FLAIR MR.
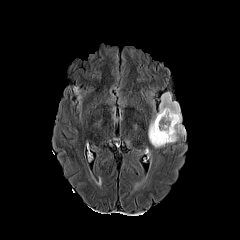
T1-weighted MRI.
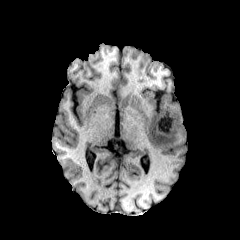
Post-contrast T1-weighted MRI.
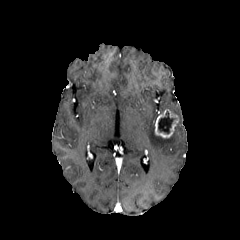
T2-weighted magnetic resonance.
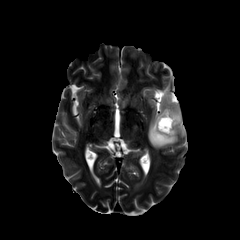
Head, 240x240
Edema at box(148, 91, 185, 149).
Enhancing tumor at box(153, 109, 179, 137).
Non-enhancing tumor core at box(158, 111, 177, 134).